FLAIR magnetic resonance.
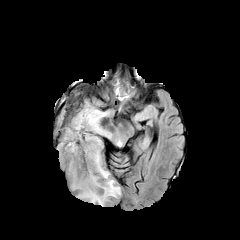
T1-weighted MRI.
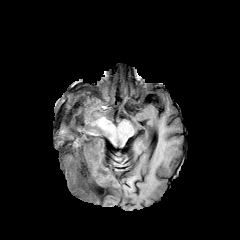
Post-contrast T1-weighted MRI.
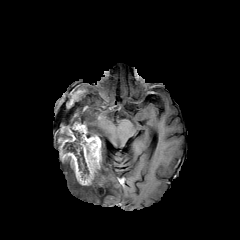
T2-weighted MR image.
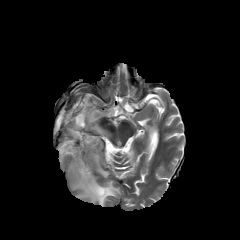
240x240.
2 edema regions are bounded by box(62, 160, 120, 205); box(78, 100, 113, 137). 3 non-enhancing tumor core regions are located at box(62, 130, 89, 175); box(58, 128, 71, 141); box(60, 155, 74, 166). The enhancing tumor lies within box(60, 122, 101, 185).